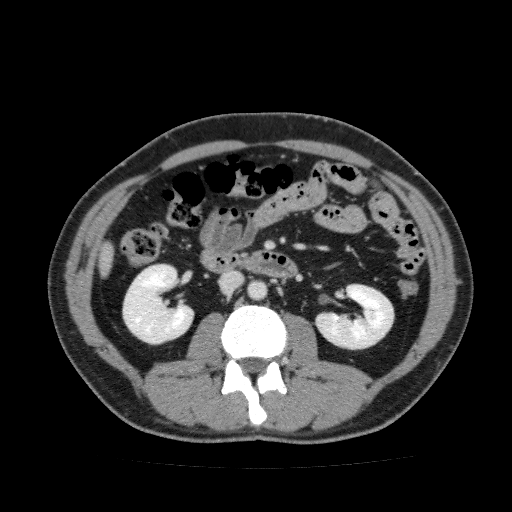 CT image

2 kidney regions are located at l=123, t=264, r=193, b=343; l=316, t=284, r=393, b=348. The liver is bounded by l=99, t=241, r=114, b=275.